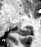
MR. Medial temporal lobe. 41x47. The posterior hippocampus is at {"x1": 15, "y1": 27, "x2": 31, "y2": 36}.